Brain. Image size 240x240. Slice index 57.
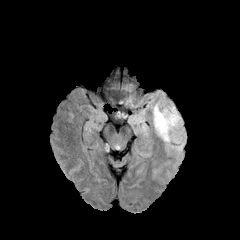
FLAIR magnetic resonance.
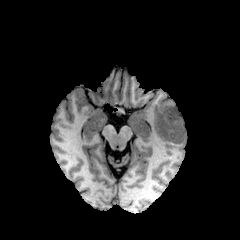
Same slice, T1-weighted magnetic resonance.
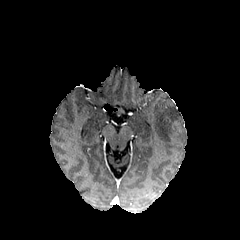
Post-contrast T1-weighted MR image.
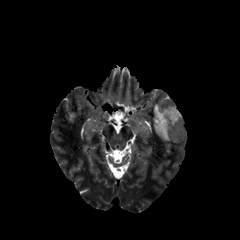
T2-weighted magnetic resonance.
Edema: bounding box 153, 104, 180, 142.